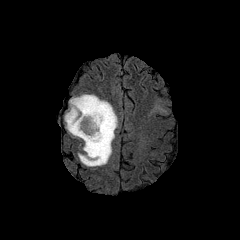
FLAIR MR.
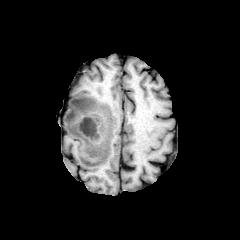
T1-weighted MR.
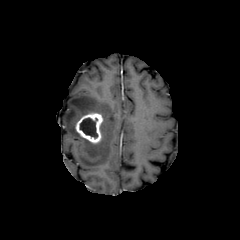
Post-contrast T1-weighted MR of the same slice.
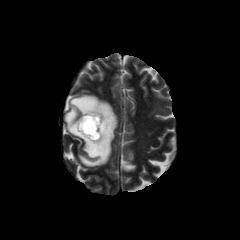
T2-weighted magnetic resonance.
Image size 240x240.
{
  "edema": [
    "bbox(63, 94, 117, 167)"
  ],
  "enhancing_tumor": [
    "bbox(75, 112, 103, 143)"
  ],
  "non-enhancing_tumor_core": [
    "bbox(98, 113, 105, 140)",
    "bbox(80, 118, 97, 136)"
  ]
}